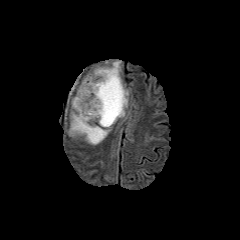
FLAIR magnetic resonance.
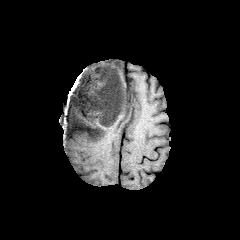
Same slice, T1-weighted magnetic resonance.
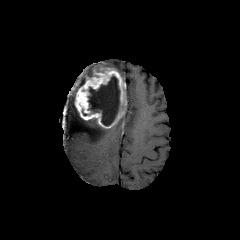
Post-contrast T1-weighted MR.
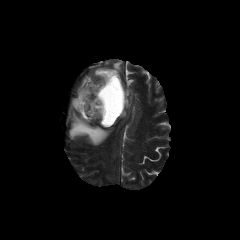
T2-weighted MR.
Enhancing tumor = {"x1": 73, "y1": 63, "x2": 128, "y2": 128}.
Non-enhancing tumor core = {"x1": 88, "y1": 76, "x2": 120, "y2": 125}.
Edema = {"x1": 121, "y1": 86, "x2": 133, "y2": 118}, {"x1": 68, "y1": 98, "x2": 111, "y2": 145}, {"x1": 109, "y1": 60, "x2": 121, "y2": 76}.